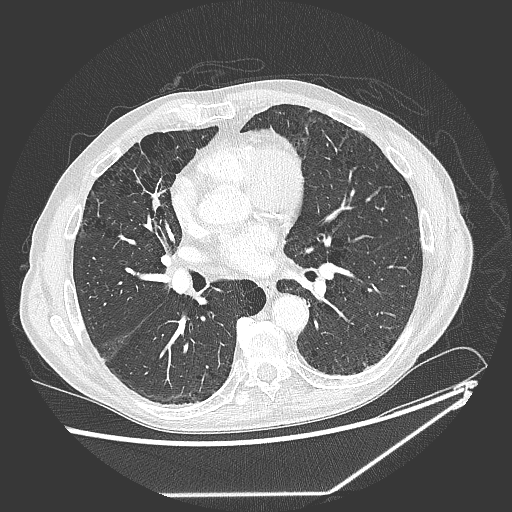
Lung | CT image
The lung tumor is at left=150, top=185, right=170, bottom=216.